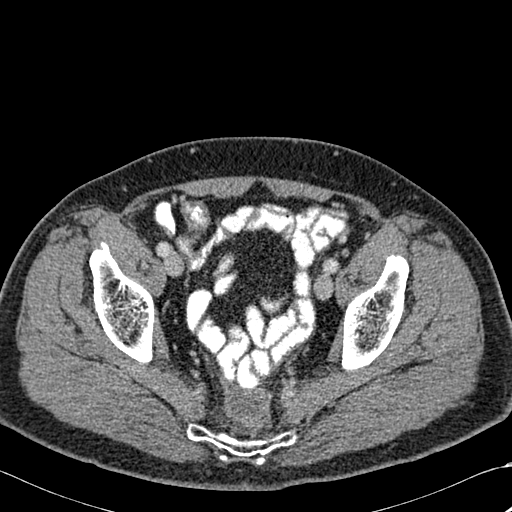
CT image, 512x512
3 bone regions appear at rect(342, 255, 408, 369); rect(89, 243, 153, 362); rect(187, 425, 294, 463).